FLAIR magnetic resonance.
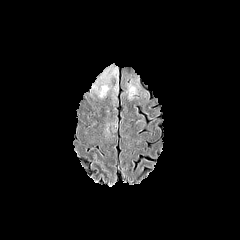
T1-weighted MR image.
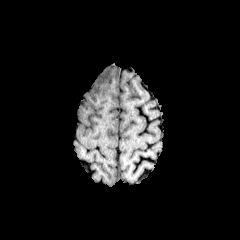
Post-contrast T1-weighted MRI.
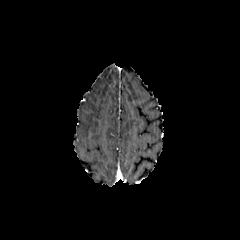
T2-weighted MRI.
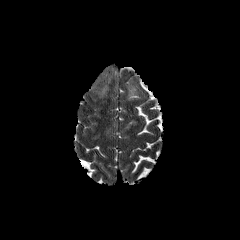
Brain
Edema = box(100, 85, 108, 97).